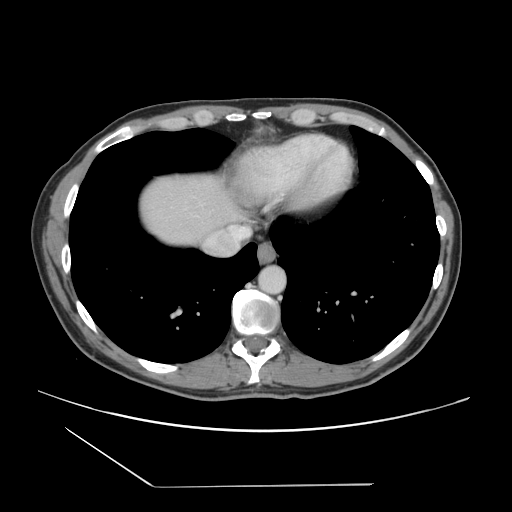
CT image. Image size 512x512. Abdomen.

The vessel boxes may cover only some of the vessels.
hepatic_vessel:
  - bbox(229, 226, 249, 239)